Image size 240x240 | Slice 80/155
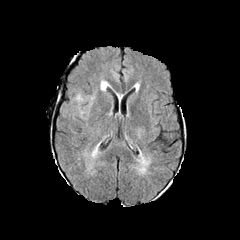
FLAIR magnetic resonance.
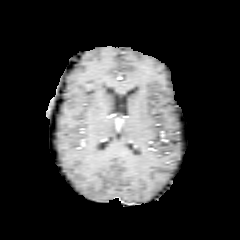
T1-weighted MR.
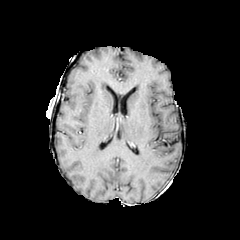
Same slice, post-contrast T1-weighted magnetic resonance.
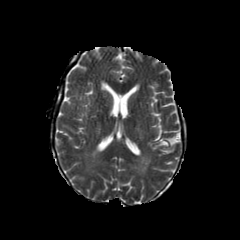
T2-weighted magnetic resonance of the same slice.
<segmentation>
  <edema>(x1=88, y1=143, x2=100, y2=157)</edema>
</segmentation>